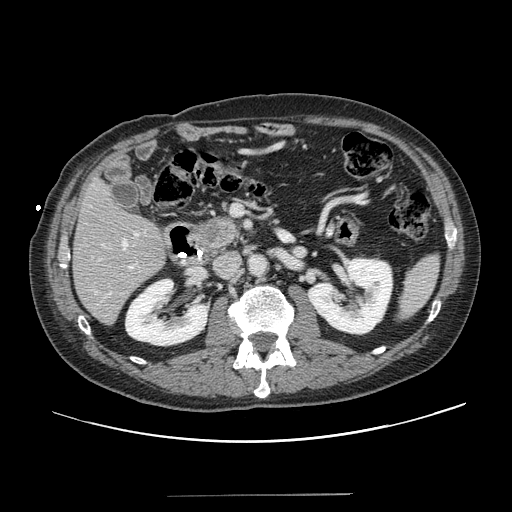
CT
Findings:
* pancreatic tumor: 201 218 232 248
* pancreas: 192 214 242 257